Medial temporal lobe, Magnetic resonance, Field of view 38 mm wide, 1.00 mm slice spacing 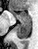 Anterior hippocampus: bounding box 12:8:31:20.
Posterior hippocampus: bounding box 17:21:31:38.